Slice index 34; Computed tomography; Abdomen
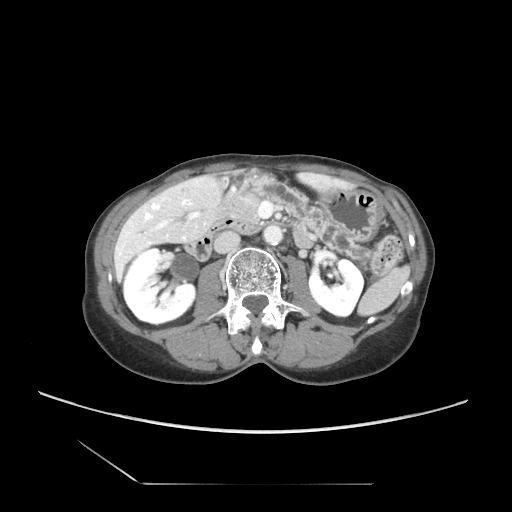

pancreas:
  - <bbox>259, 180, 371, 264</bbox>